FLAIR MR image.
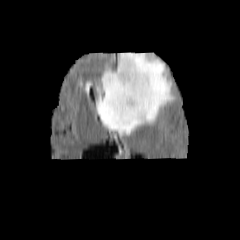
T1-weighted MR.
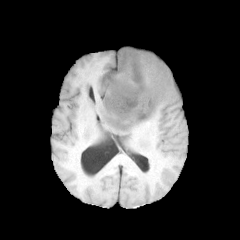
Post-contrast T1-weighted MR image.
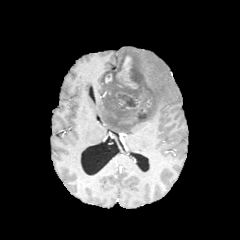
T2-weighted MR image.
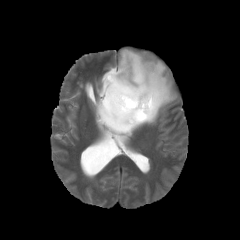
240x240 px; Brain
Non-enhancing tumor core — [x1=101, y1=55, x2=152, y2=124].
Edema — [x1=95, y1=47, x2=178, y2=136].
Enhancing tumor — [x1=117, y1=56, x2=131, y2=80].